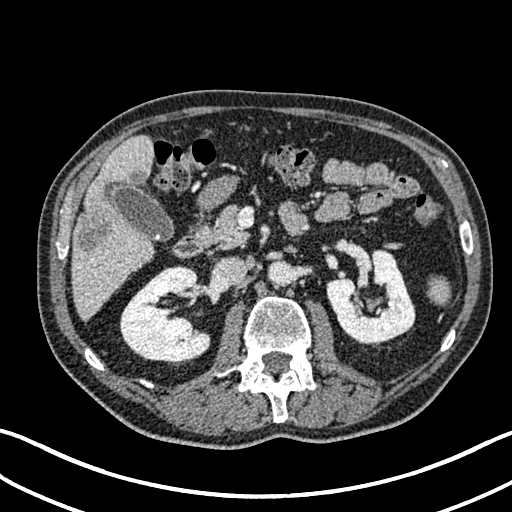

Image size 512x512, CT image
<segmentation>
  <liver>(72,136,154,319)</liver>
  <liver_lesion>(77,205,113,251), (129,170,145,183)</liver_lesion>
  <kidney>(327,246,414,342), (121,267,218,361)</kidney>
</segmentation>